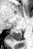

MRI; 33x49 px
The posterior hippocampus lies within <box>7,31,22,40</box>.